Slice 42/155 | 240x240 px | Field of view 240x240 mm | Brain
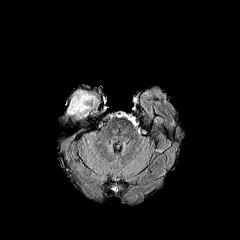
FLAIR MR image.
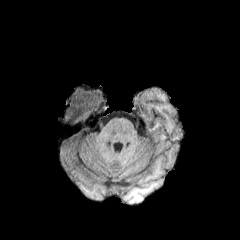
T1-weighted magnetic resonance.
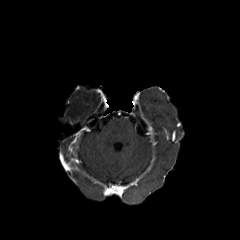
Post-contrast T1-weighted magnetic resonance of the same slice.
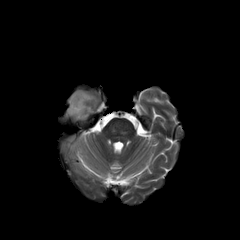
Same slice, T2-weighted MRI.
Edema: <box>66,89,100,119</box>.